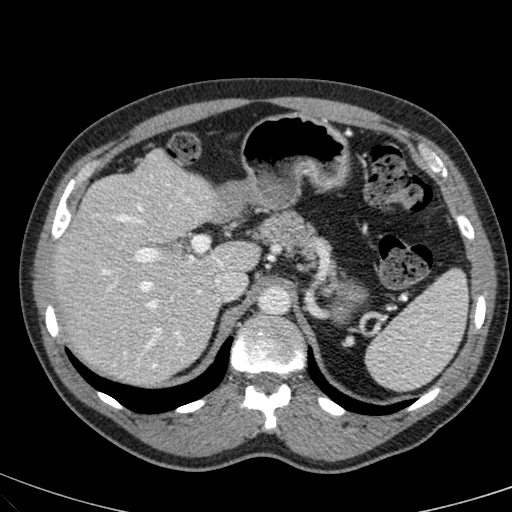
CT | Image size 512x512

• liver: [52,152,257,384]